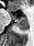 Medial temporal lobe, Magnetic resonance

Posterior hippocampus at (x1=16, y1=21, x2=28, y2=30).
Anterior hippocampus at (x1=11, y1=15, x2=27, y2=20).